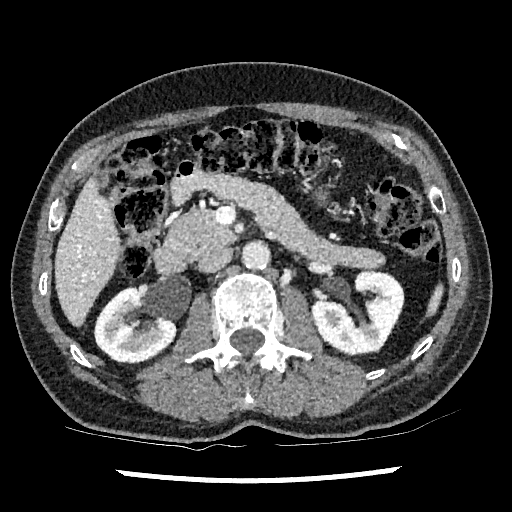
Computed tomography

Segmented structures:
* kidney: 95 288 175 361, 313 272 403 353
* liver: 56 174 121 324